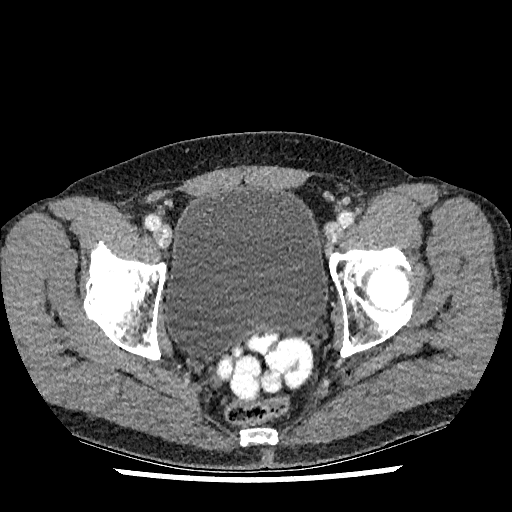

Lower abdomen | CT image

urinary_bladder:
  - bbox=[165, 187, 327, 356]